CT image. Slice index 60. 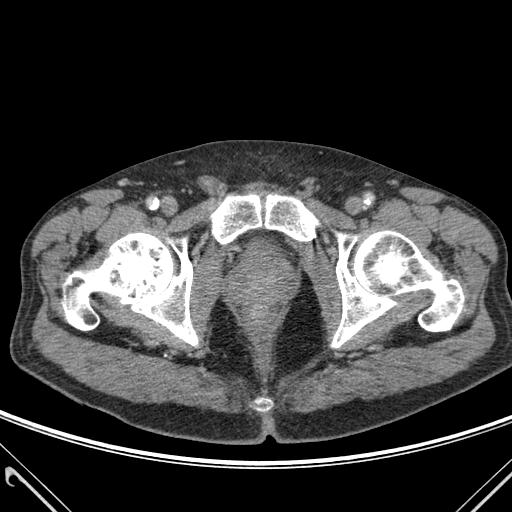 bone: l=333, t=231, r=463, b=347; l=63, t=233, r=197, b=345; l=257, t=398, r=270, b=410; l=211, t=195, r=318, b=243